Image width 460 mm | CT slice | Abdomen | Slice index 38 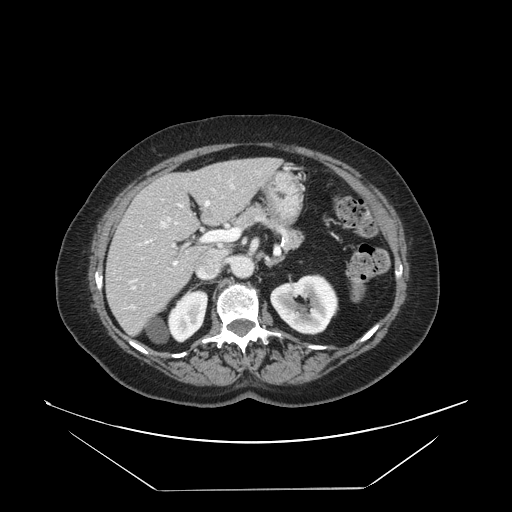 Pancreas = left=233, top=202, right=303, bottom=252.